Slice 113/537 | CT image | Pelvis | Image width 496 mm
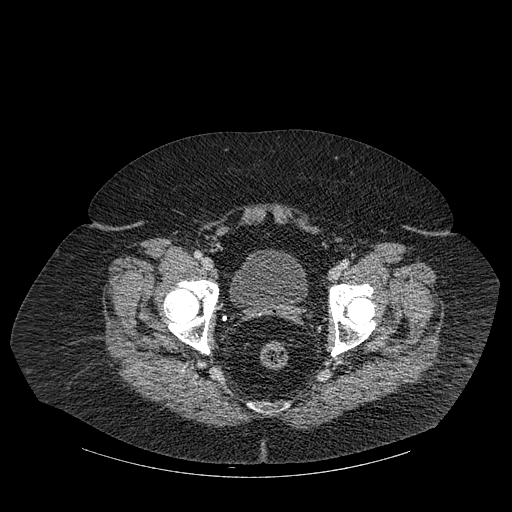 Annotated regions:
- urinary bladder: l=230, t=248, r=308, b=320
- bone: l=164, t=280, r=218, b=354; l=247, t=403, r=274, b=412; l=329, t=284, r=376, b=356